Slice index 72, Head
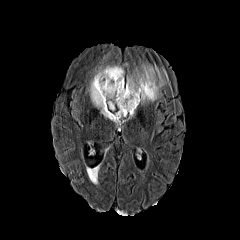
FLAIR MRI.
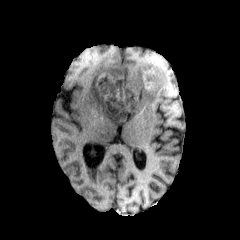
Same slice, T1-weighted MRI.
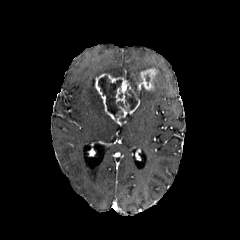
Same slice, post-contrast T1-weighted MR.
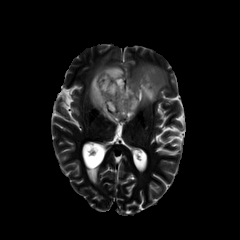
T2-weighted MRI.
enhancing tumor: bbox(95, 74, 120, 99); bbox(115, 77, 140, 124); bbox(135, 68, 158, 93) | edema: bbox(87, 56, 124, 121); bbox(126, 62, 168, 106) | non-enhancing tumor core: bbox(124, 87, 137, 109); bbox(98, 76, 124, 120)